Medial temporal lobe. 37x54. Slice 13/36. MRI slice. 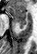
The anterior hippocampus is located at box=[9, 6, 25, 19]. The posterior hippocampus is at box=[16, 20, 26, 28].